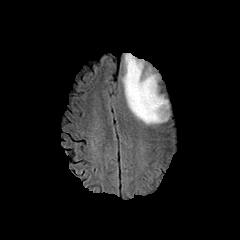
FLAIR MR.
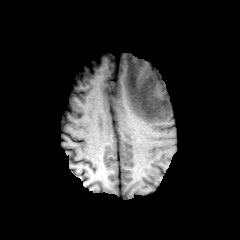
Same slice, T1-weighted MR image.
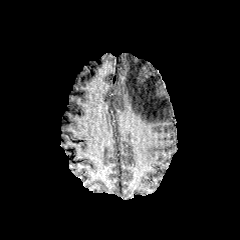
Post-contrast T1-weighted MRI.
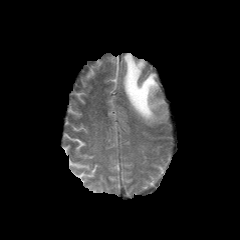
T2-weighted MR image.
240x240 px; Brain
Findings:
* edema: x1=122 y1=53 x2=168 y2=125